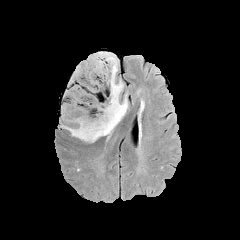
FLAIR magnetic resonance.
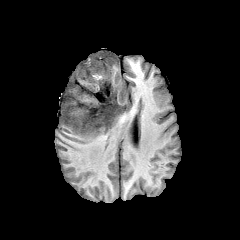
T1-weighted MRI of the same slice.
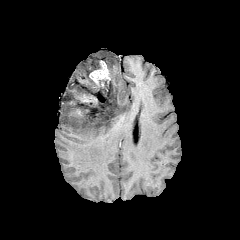
Post-contrast T1-weighted MRI of the same slice.
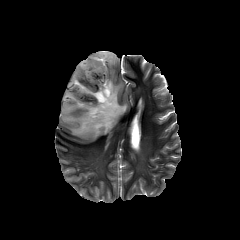
Same slice, T2-weighted MRI.
Enhancing tumor: x1=90, y1=60, x2=110, y2=83.
Non-enhancing tumor core: x1=81, y1=94, x2=120, y2=126; x1=97, y1=77, x2=108, y2=87; x1=92, y1=53, x2=113, y2=70.
Edema: x1=62, y1=51, x2=129, y2=142.